FLAIR MRI.
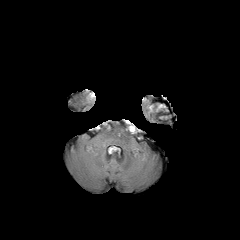
T1-weighted MR.
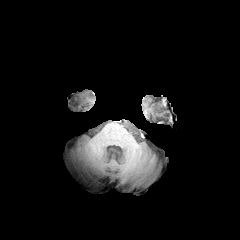
Post-contrast T1-weighted MR image.
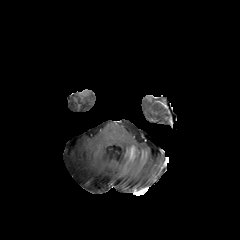
T2-weighted MRI.
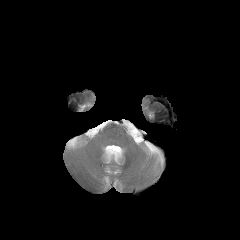
Head
Edema = [x1=102, y1=144, x2=119, y2=158], [x1=125, y1=124, x2=137, y2=136].